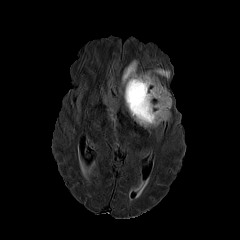
FLAIR MR image.
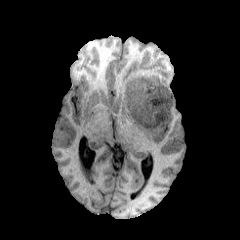
T1-weighted MR of the same slice.
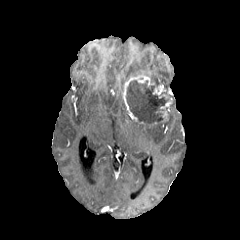
Post-contrast T1-weighted MR image.
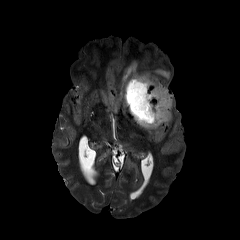
Same slice, T2-weighted MRI.
non-enhancing_tumor_core:
  - [125,80,170,125]
edema:
  - [166,110,171,124]
  - [140,68,170,85]
  - [120,59,138,86]
enhancing_tumor:
  - [152,84,165,94]
  - [122,75,154,112]
  - [144,111,167,128]